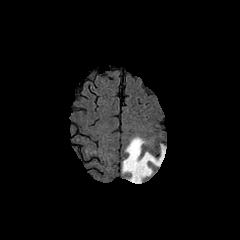
FLAIR MR.
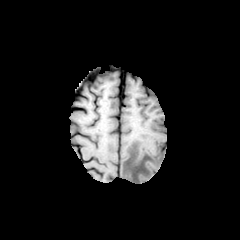
T1-weighted magnetic resonance.
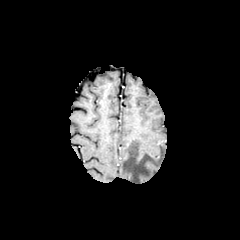
Post-contrast T1-weighted MR image.
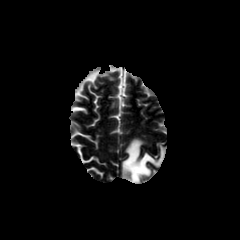
T2-weighted MR.
Image size 240x240 | Head
Edema — 121:137:165:183.